Field of view 392x392 mm. 512x512. Abdomen. Computed tomography.

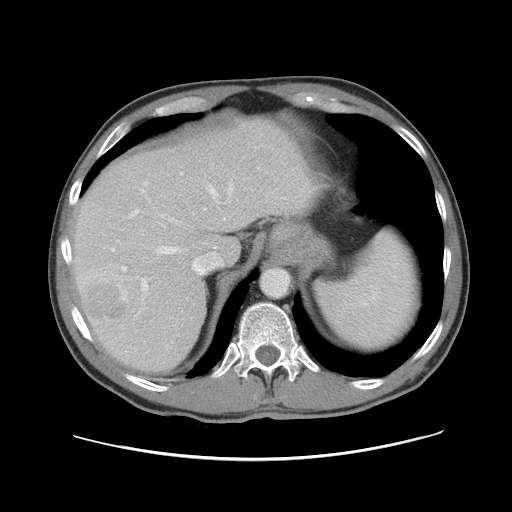
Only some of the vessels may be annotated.
Liver tumor at [87,283,127,319].
Principal 15 of 20 hepatic vessel regions at [208,186,216,196], [228,183,232,195], [217,201,219,207], [159,223,165,227], [192,245,223,268], [141,278,148,291], [160,214,165,217], [169,218,172,220], [136,308,143,315], [143,182,146,184], [121,266,125,270], [203,207,206,209], [140,189,145,192], [156,246,179,253], [129,209,138,217].